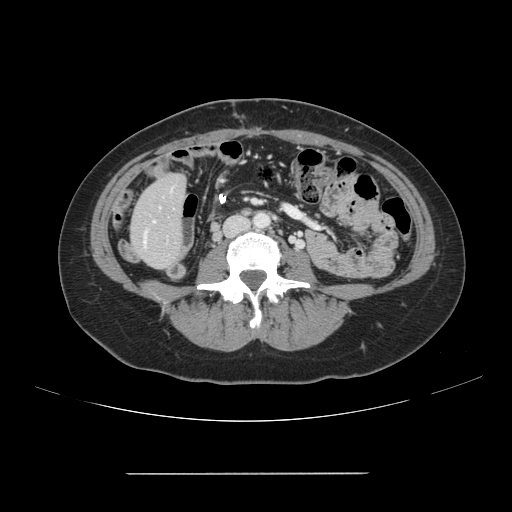
Abdomen | CT scan slice
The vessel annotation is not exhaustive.
Findings:
- hepatic vessel: x1=144 y1=233 x2=146 y2=246, x1=153 y1=221 x2=155 y2=222